Slice 382/771. Liver. CT scan slice.

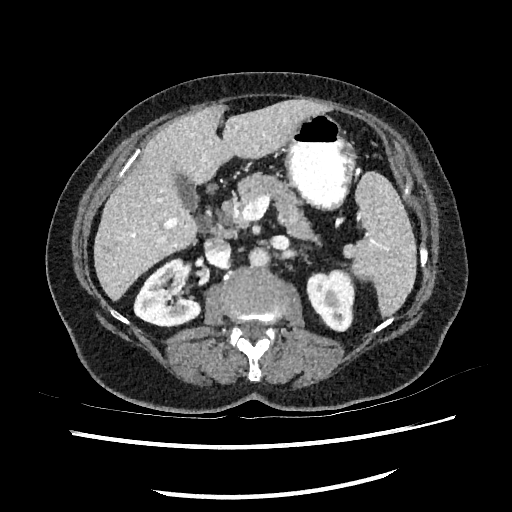
The focal liver lesion is bounded by 102 240 116 253. The liver is located at 94 100 325 298. 2 kidney regions appear at 308 272 353 330, 134 260 199 325.